Field of view 434x434 mm; CT slice; Image size 512x512 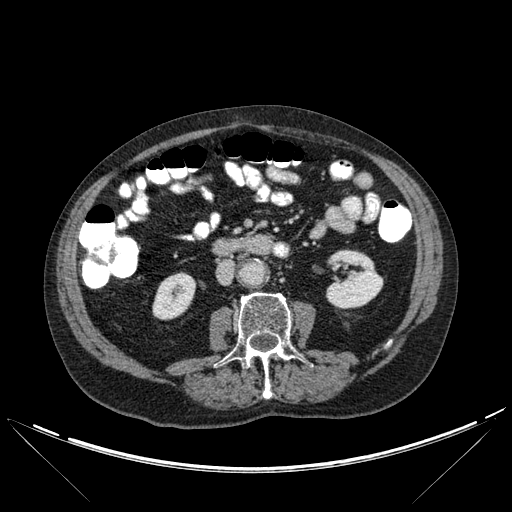 bone:
  - left=224, top=292, right=292, bottom=398
kidney:
  - left=153, top=273, right=195, bottom=319
  - left=327, top=250, right=382, bottom=308